Slice 45/95, CT, Abdomen
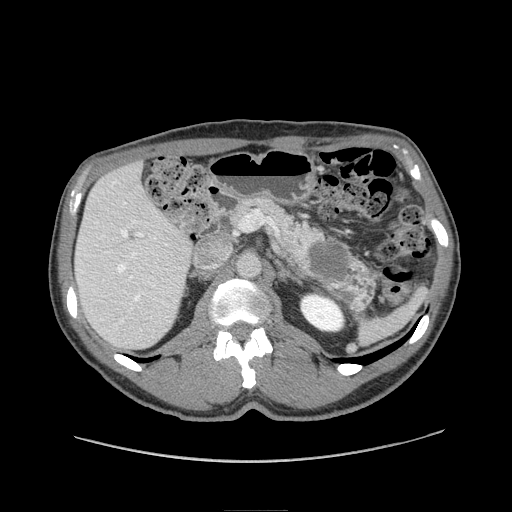
Pancreas: bounding box <box>226,197,358,287</box>.
Pancreatic tumor: bounding box <box>308,241,349,282</box>.